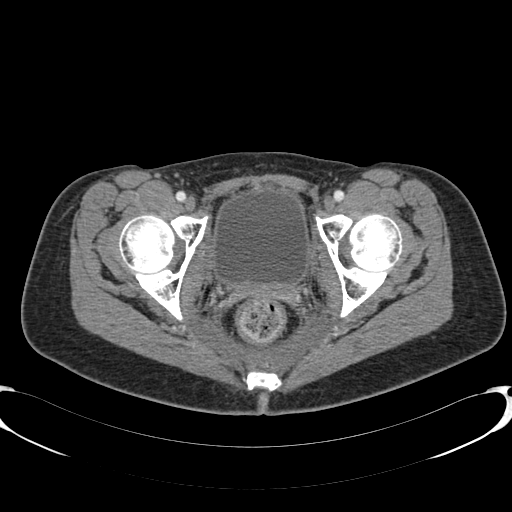 CT | Lower abdomen

Urinary bladder — box(214, 191, 307, 283).